Slice index 47, Computed tomography, Field of view 462 mm wide, 2.50 mm slice spacing

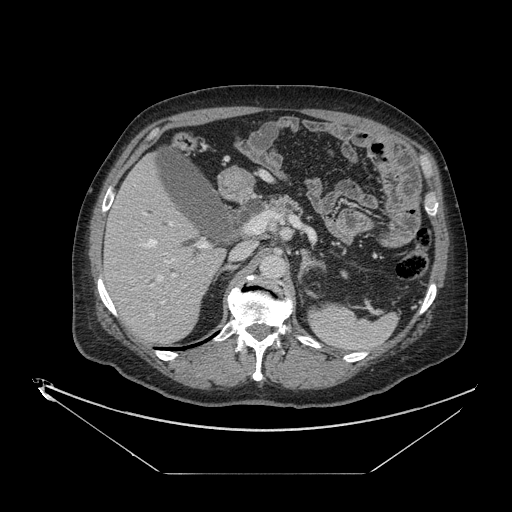

{"pancreas": ["[271, 195, 301, 214]"]}